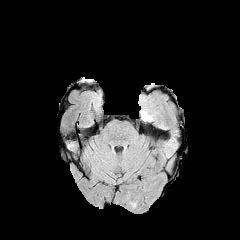
FLAIR MR.
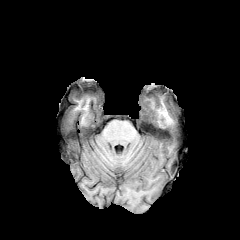
T1-weighted MR.
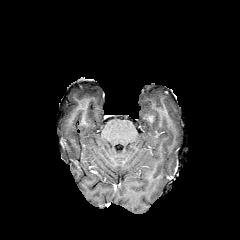
Post-contrast T1-weighted MR of the same slice.
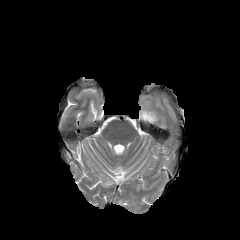
T2-weighted magnetic resonance of the same slice.
Head
Findings:
* edema: rect(140, 109, 154, 121)